Computed tomography; Slice 185/260
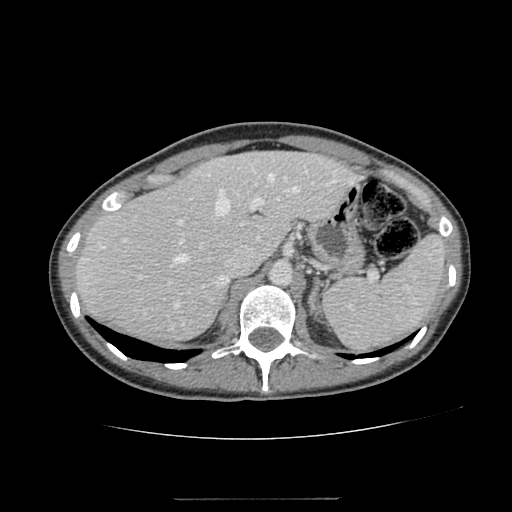
Liver: bounding box x1=75 y1=151 x2=364 y2=341.